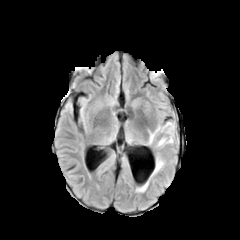
FLAIR MR image.
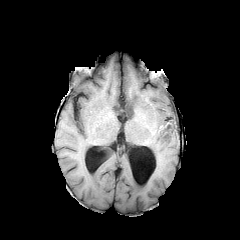
T1-weighted MR of the same slice.
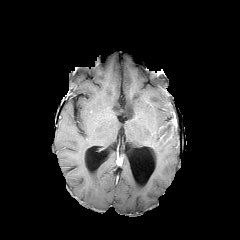
Post-contrast T1-weighted MRI.
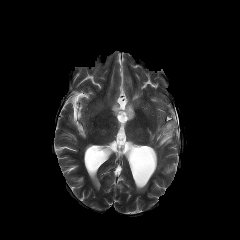
T2-weighted MRI.
Head
3 edema regions appear at {"x1": 151, "y1": 156, "x2": 164, "y2": 176}, {"x1": 146, "y1": 121, "x2": 176, "y2": 147}, {"x1": 136, "y1": 181, "x2": 148, "y2": 192}. The non-enhancing tumor core is bounded by {"x1": 160, "y1": 125, "x2": 172, "y2": 141}.